CT slice; Slice 28/37
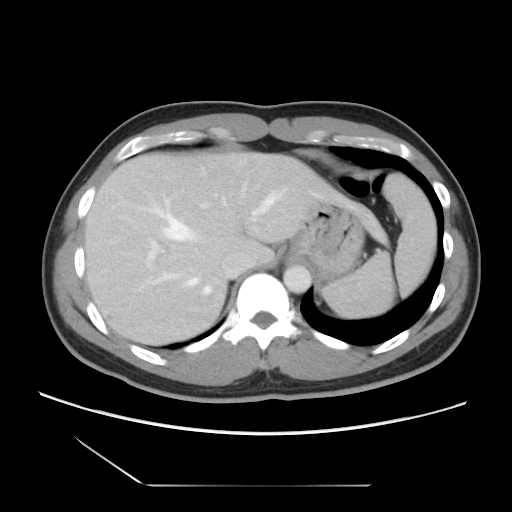
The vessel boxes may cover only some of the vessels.
8 hepatic vessel regions are bounded by <bbox>214, 194, 217, 196</bbox>, <bbox>152, 243, 155, 246</bbox>, <bbox>242, 185, 246, 196</bbox>, <bbox>189, 279, 196, 284</bbox>, <bbox>222, 196, 226, 205</bbox>, <bbox>204, 287, 209, 292</bbox>, <bbox>157, 210, 189, 239</bbox>, <bbox>249, 196, 274, 221</bbox>.